Slice 65/155; Brain
FLAIR MRI.
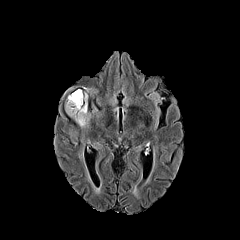
T1-weighted MRI.
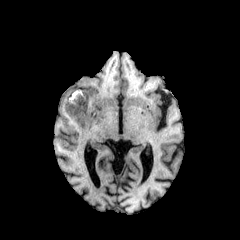
Post-contrast T1-weighted magnetic resonance.
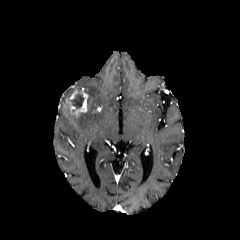
T2-weighted MRI.
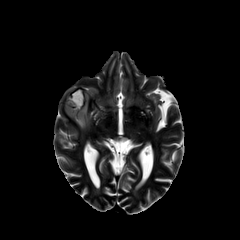
edema:
  - (73,112,91,130)
  - (64,85,80,95)
  - (84,87,98,95)
non-enhancing_tumor_core:
  - (70,92,83,108)
enhancing_tumor:
  - (63,88,88,118)